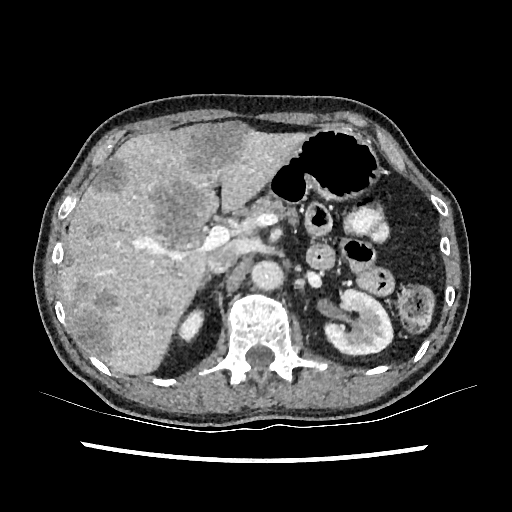 CT scan slice
Annotated regions:
• kidney: <bbox>312, 278, 320, 286</bbox>, <bbox>325, 289, 394, 358</bbox>, <bbox>181, 313, 201, 339</bbox>
• liver: <bbox>61, 130, 306, 372</bbox>
• focal liver lesion: <bbox>63, 253, 74, 267</bbox>, <bbox>74, 281, 90, 299</bbox>, <bbox>86, 224, 103, 239</bbox>, <bbox>71, 313, 110, 354</bbox>, <bbox>93, 158, 127, 191</bbox>, <bbox>93, 290, 118, 312</bbox>, <bbox>157, 307, 170, 315</bbox>, <bbox>154, 182, 200, 243</bbox>, <bbox>170, 263, 178, 275</bbox>, <bbox>177, 123, 250, 170</bbox>